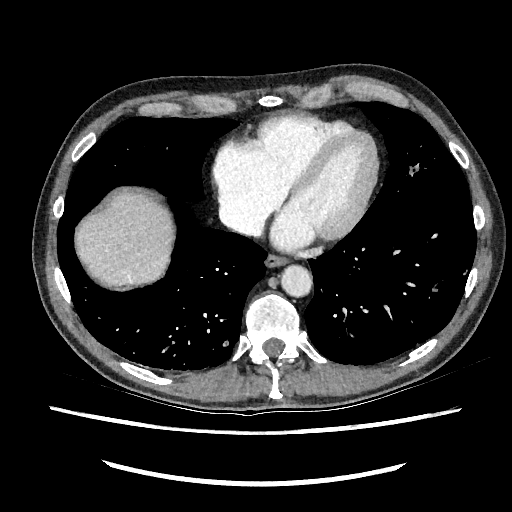 Computed tomography; Abdomen
The liver lies within box(76, 195, 173, 282).